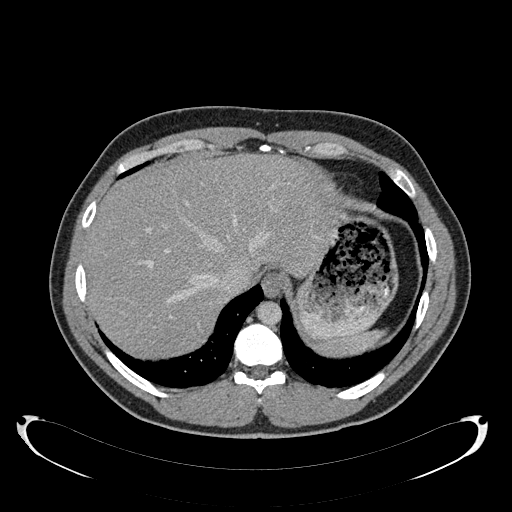

CT. 512x512.
liver:
  - {"x1": 83, "y1": 155, "x2": 335, "y2": 356}